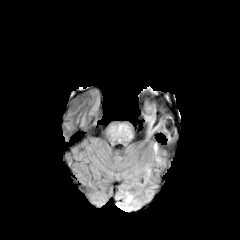
FLAIR MRI.
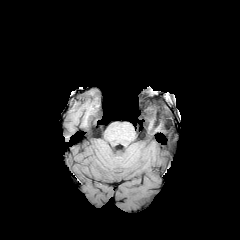
T1-weighted MR image.
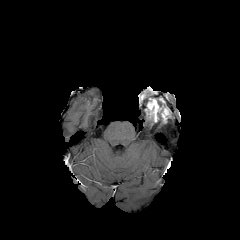
Post-contrast T1-weighted MRI of the same slice.
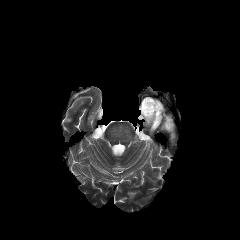
Same slice, T2-weighted MR image.
{
  "non-enhancing_tumor_core": [
    "region(157, 109, 167, 119)"
  ],
  "enhancing_tumor": [
    "region(144, 101, 160, 120)"
  ]
}